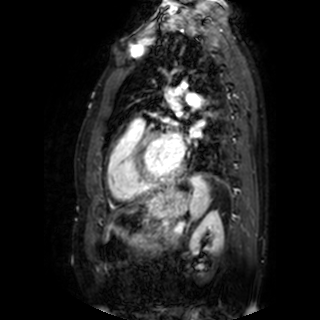

320x320. Heart. MRI.
Segmented structures:
* left atrium: (189, 126, 201, 137), (169, 132, 185, 160)